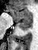

Hippocampus; Magnetic resonance

The posterior hippocampus is located at x1=16, y1=23, x2=31, y2=30. The anterior hippocampus is at x1=8, y1=9, x2=31, y2=22.